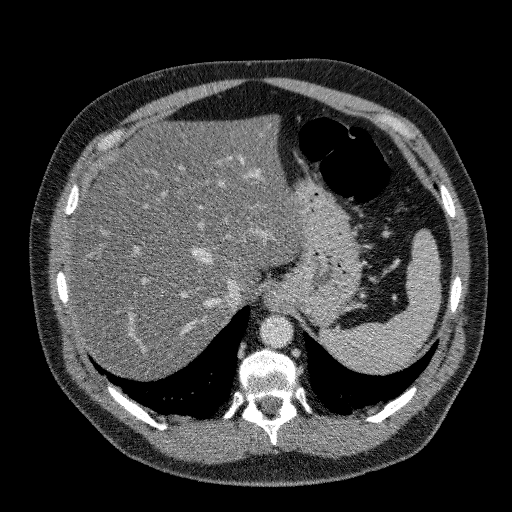

CT slice | 512x512 px
The liver is at bbox=[64, 115, 304, 378].